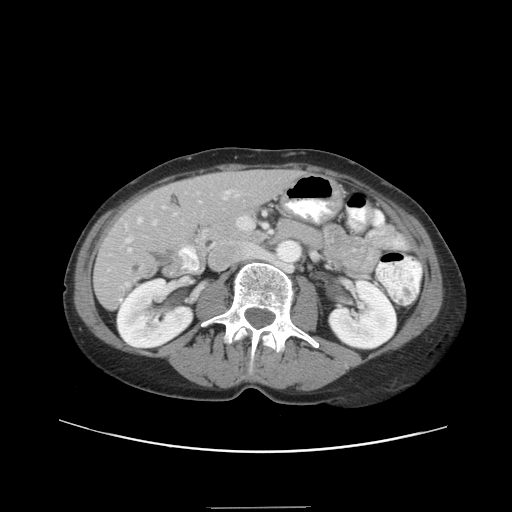
Abdomen | CT slice
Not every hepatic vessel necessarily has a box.
<segmentation>
  <hepatic_vessel>[x1=121, y1=282, x2=128, y2=288], [x1=235, y1=194, x2=238, y2=196], [x1=153, y1=220, x2=156, y2=224], [x1=199, y1=200, x2=201, y2=202], [x1=128, y1=248, x2=131, y2=251], [x1=126, y1=237, x2=131, y2=242], [x1=174, y1=212, x2=176, y2=215], [x1=137, y1=217, x2=142, y2=222], [x1=125, y1=224, x2=127, y2=230], [x1=223, y1=190, x2=233, y2=199]</hepatic_vessel>
</segmentation>